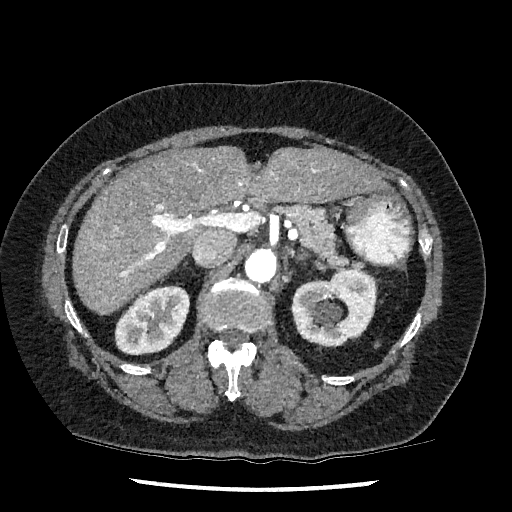 CT image; 512x512
The liver lies within box(74, 147, 388, 314). 2 kidney regions appear at box(115, 287, 189, 354); box(292, 268, 375, 345).